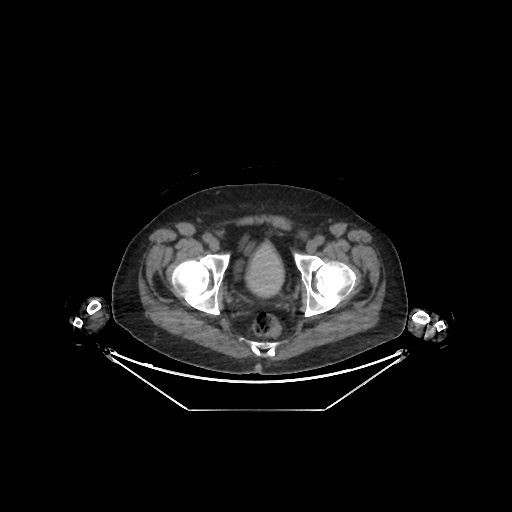
CT image.

Urinary bladder — 246, 242, 283, 296.